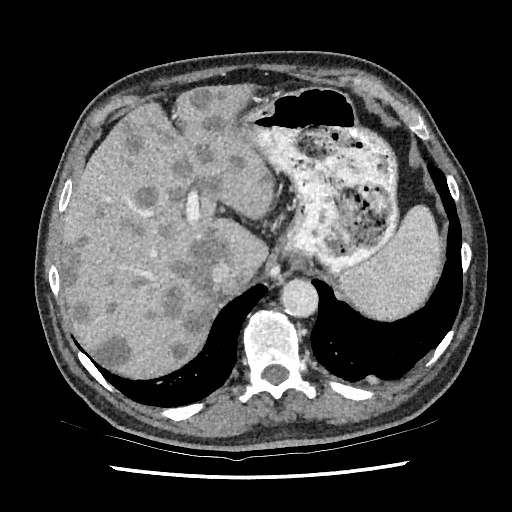 Computed tomography. partial: true
focal_liver_lesion:
  # 15 of 23 shown
  - left=121, top=215, right=145, bottom=237
  - left=170, top=154, right=193, bottom=178
  - left=93, top=335, right=131, bottom=367
  - left=158, top=220, right=176, bottom=240
  - left=191, top=141, right=213, bottom=164
  - left=224, top=154, right=245, bottom=172
  - left=119, top=118, right=144, bottom=154
  - left=134, top=186, right=157, bottom=209
  - left=62, top=234, right=91, bottom=291
  - left=164, top=287, right=184, bottom=318
  - left=199, top=114, right=228, bottom=133
  - left=188, top=88, right=208, bottom=111
  - left=165, top=186, right=184, bottom=205
  - left=199, top=174, right=221, bottom=200
  - left=168, top=226, right=233, bottom=334
liver:
  - left=61, top=84, right=272, bottom=377